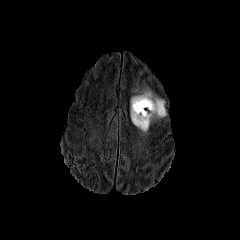
FLAIR magnetic resonance.
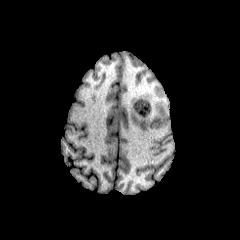
Same slice, T1-weighted MR.
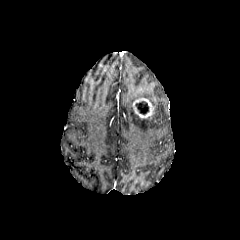
Post-contrast T1-weighted magnetic resonance of the same slice.
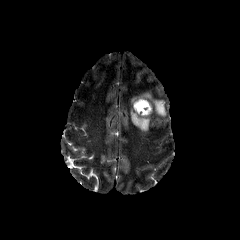
T2-weighted MRI.
Head
Edema — rect(130, 90, 166, 132).
Enhancing tumor — rect(133, 98, 153, 118).
Non-enhancing tumor core — rect(136, 100, 149, 115).